512x512, Slice 89/144, CT 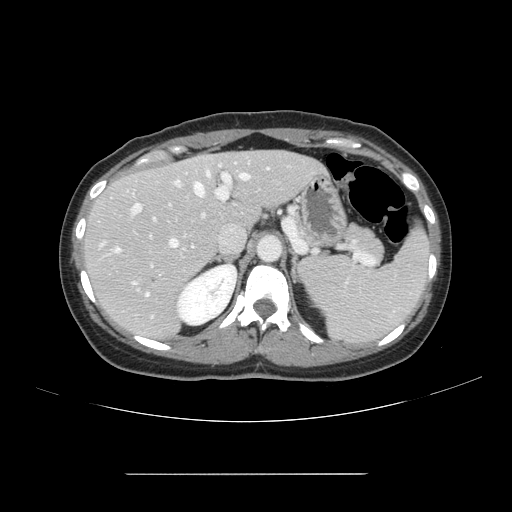 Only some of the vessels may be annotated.
hepatic vessel: 206 171 209 175, 194 182 203 196, 240 173 249 179, 174 180 180 185, 133 283 135 284, 101 243 104 245, 222 173 230 184, 202 214 204 216, 132 203 140 213, 219 165 220 166, 115 248 120 252, 170 239 177 246, 146 293 148 295, 216 186 227 199